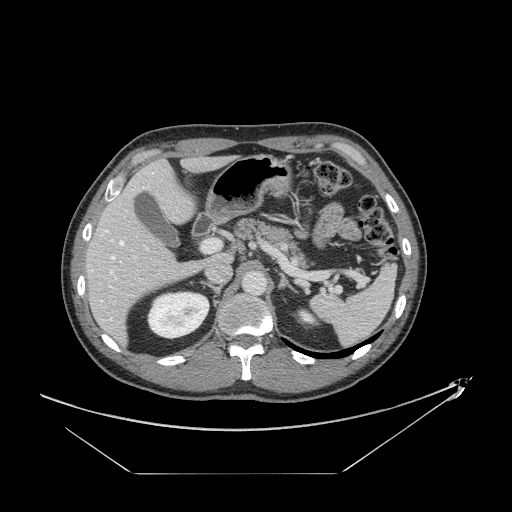

Image size 512x512, CT scan slice

Pancreas: x1=232, y1=219, x2=311, y2=271.